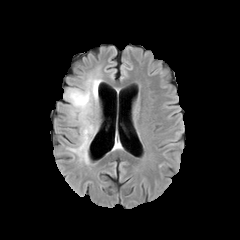
FLAIR MRI.
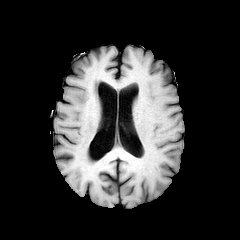
Same slice, T1-weighted magnetic resonance.
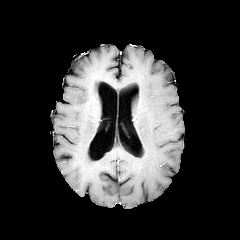
Post-contrast T1-weighted MR image.
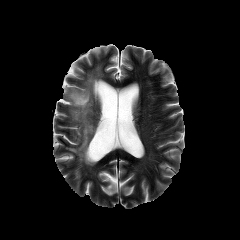
T2-weighted MRI.
Head
edema:
  - x1=66, y1=72, x2=103, y2=164